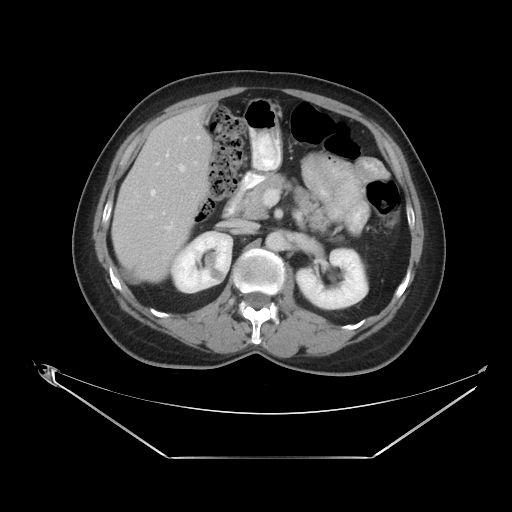
Liver. CT.
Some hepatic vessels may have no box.
Hepatic vessel: bounding box left=194, top=161, right=196, bottom=164; left=177, top=164, right=185, bottom=171.
Liver tumor: bounding box left=130, top=243, right=165, bottom=275.